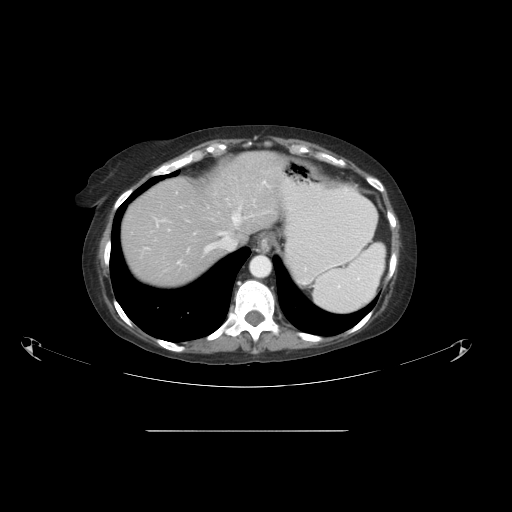 Computed tomography, 512x512, Abdomen
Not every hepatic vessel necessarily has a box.
Findings:
- hepatic vessel: box=[177, 260, 181, 264]; box=[253, 199, 255, 206]; box=[262, 181, 269, 186]; box=[218, 232, 228, 236]; box=[144, 247, 148, 249]; box=[187, 248, 189, 250]; box=[205, 243, 216, 251]; box=[154, 218, 166, 226]; box=[232, 211, 240, 226]